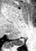

MR
posterior_hippocampus:
  - x1=11, y1=38, x2=24, y2=45